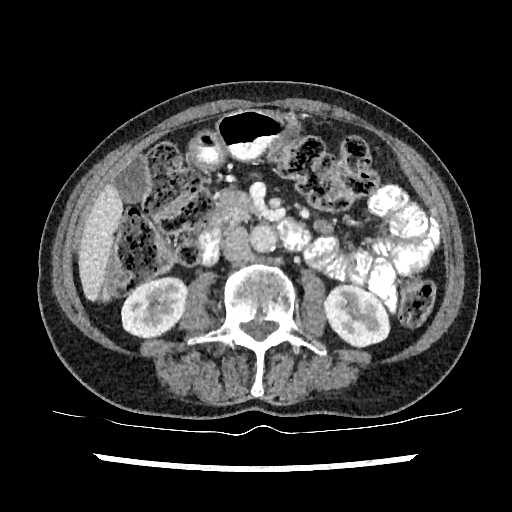

CT
* liver: box(80, 186, 121, 299)
* kidney: box(122, 279, 186, 338); box(325, 286, 388, 345)